Slice index 41. Abdomen. CT.

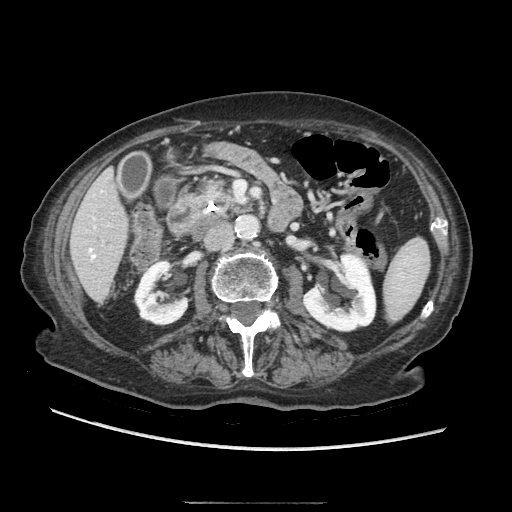
Segmented structures:
- pancreas: [x1=198, y1=180, x2=246, y2=217]